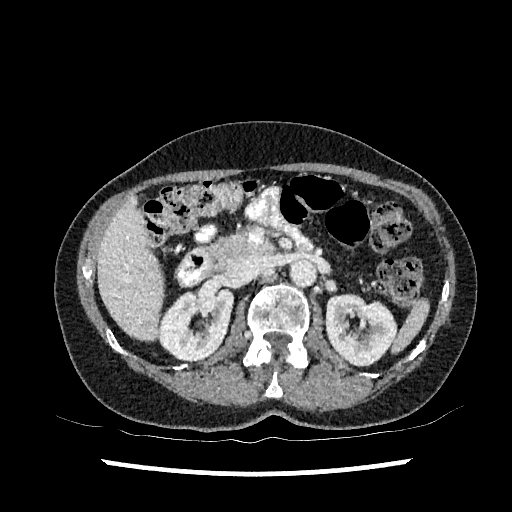 Computed tomography; Liver; Image size 512x512
{
  "liver": [
    "(left=98, top=198, right=162, bottom=339)"
  ],
  "kidney": [
    "(left=326, top=295, right=396, bottom=365)",
    "(left=160, top=280, right=232, bottom=360)"
  ]
}